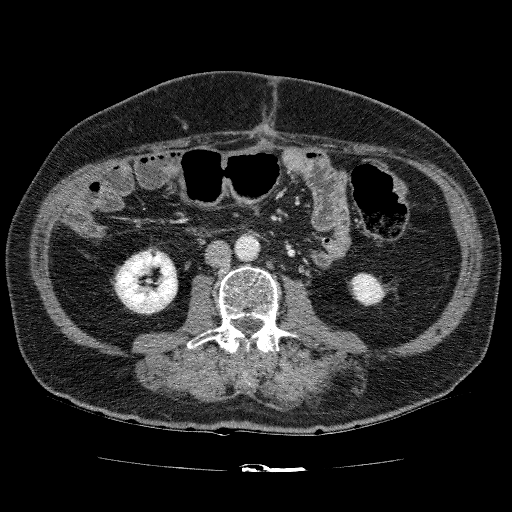

CT scan slice, Abdomen

2 kidney regions are located at x1=351 y1=273 x2=384 y2=305, x1=114 y1=249 x2=177 y2=313.